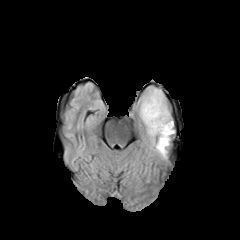
FLAIR MR image.
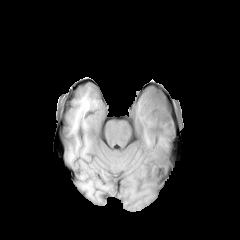
T1-weighted MR.
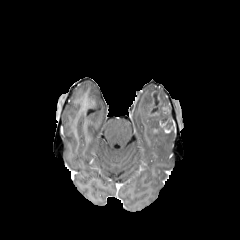
Post-contrast T1-weighted MRI.
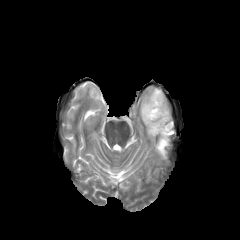
Same slice, T2-weighted magnetic resonance.
240x240
The non-enhancing tumor core is at <box>146,86,174,134</box>. The edema is bounded by <box>136,86,175,160</box>.